CT scan slice | Field of view 377 mm wide, 5.00 mm slice spacing | Abdomen 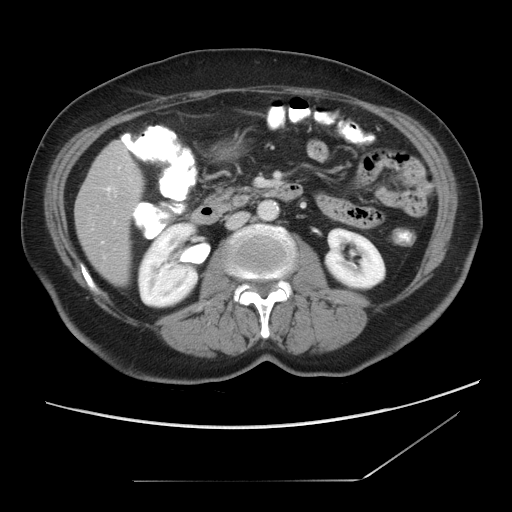 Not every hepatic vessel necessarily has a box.
{
  "hepatic_vessel": [
    "[x1=107, y1=187, x2=110, y2=190]"
  ]
}